CT image. Slice index 139. 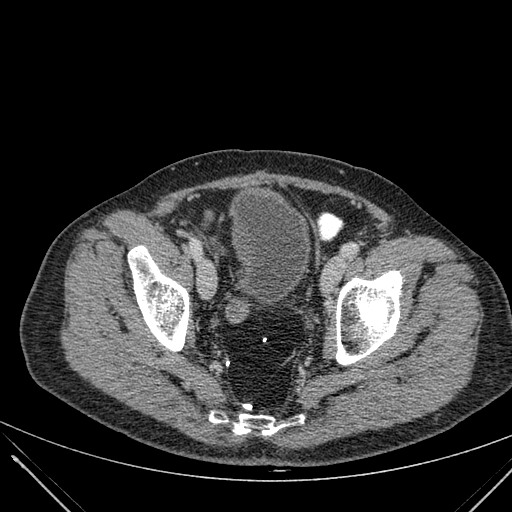
Urinary bladder — 232, 194, 310, 301.